Brain, Slice 56/155
FLAIR MR.
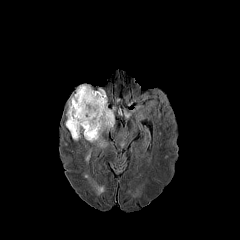
T1-weighted MRI.
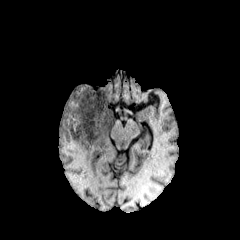
Post-contrast T1-weighted MRI.
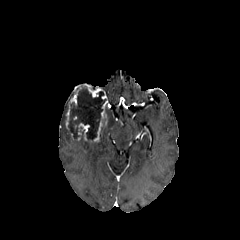
T2-weighted MR.
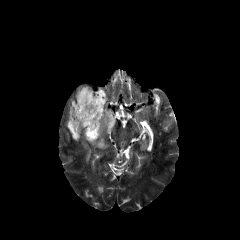
Segmented structures:
* non-enhancing tumor core: 64 88 103 139
* edema: 96 134 111 153, 106 109 114 132
* enhancing tumor: 65 83 110 143